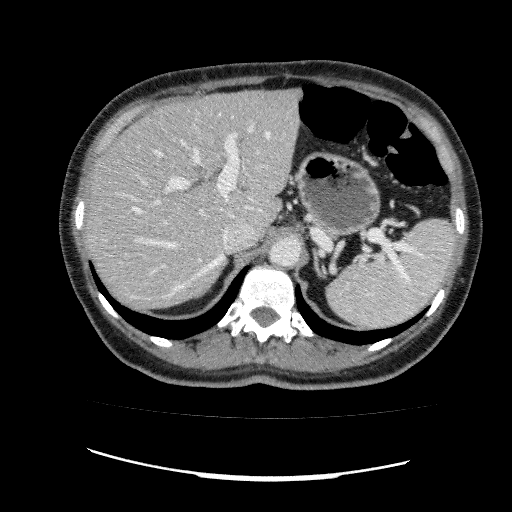
Computed tomography. Liver: bounding box <box>84,88,302,309</box>.